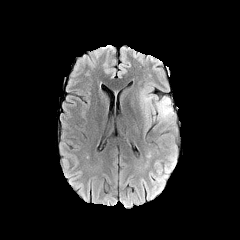
FLAIR MRI.
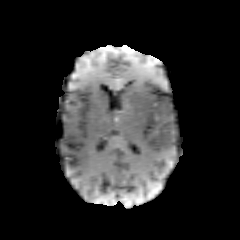
T1-weighted MR.
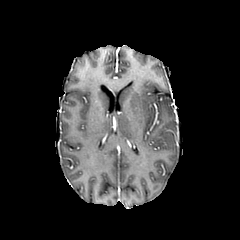
Post-contrast T1-weighted MRI of the same slice.
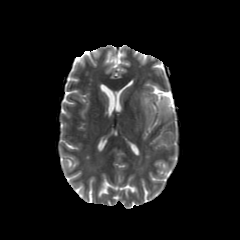
T2-weighted MR image of the same slice.
240x240
The edema lies within bbox=[139, 85, 176, 129].